CT image.
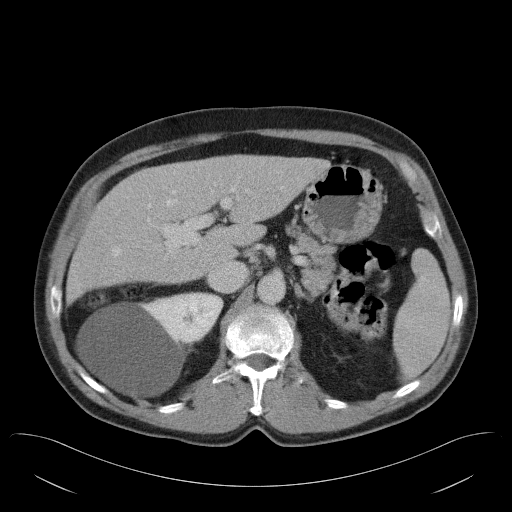 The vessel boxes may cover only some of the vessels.
8 hepatic vessel regions are located at box=[166, 243, 178, 252]; box=[113, 249, 119, 254]; box=[147, 205, 149, 207]; box=[231, 186, 235, 191]; box=[167, 201, 174, 204]; box=[158, 227, 160, 230]; box=[245, 189, 250, 191]; box=[146, 217, 154, 226].